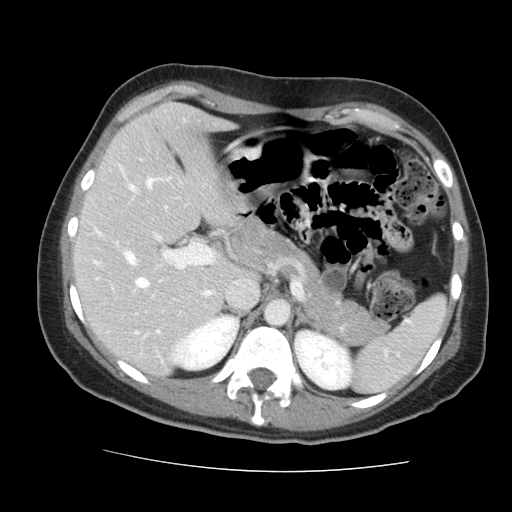 Abdomen | CT image
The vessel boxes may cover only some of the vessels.
4 hepatic vessel regions are bounded by [96,231,99,234], [94,261,98,264], [125,253,134,263], [136,279,147,287].